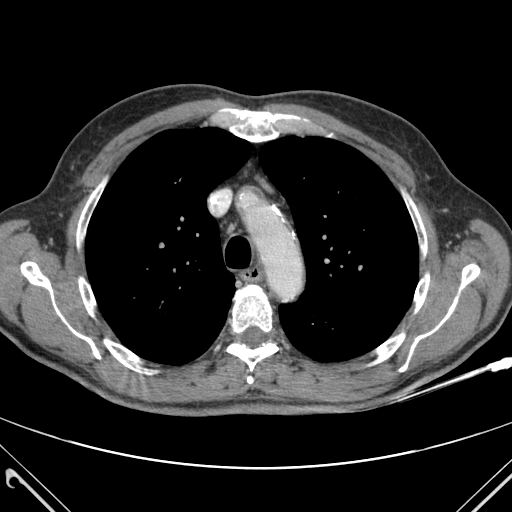
CT image

2 lung regions are bounded by <box>85,127,250,364</box>, <box>259,136,418,361</box>. 13 bone regions are bounded by <box>21,262,100,358</box>, <box>459,264,479,291</box>, <box>221,109,299,141</box>, <box>410,200,426,254</box>, <box>77,181,104,246</box>, <box>399,360,408,371</box>, <box>104,339,149,373</box>, <box>232,285,271,332</box>, <box>79,277,95,316</box>, <box>374,333,404,363</box>, <box>227,343,278,370</box>, <box>414,274,429,311</box>, <box>410,293,458,356</box>.